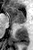 Magnetic resonance. Hippocampus. Annotated regions:
• anterior hippocampus: x1=8 y1=7 x2=24 y2=22